MRI slice, Hippocampus, 41x48 px, Slice index 26, Field of view 41x48 mm 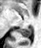

<segmentation>
  <posterior_hippocampus>bbox(18, 27, 31, 37)</posterior_hippocampus>
</segmentation>